Abdomen. CT. Slice 576 of 836. 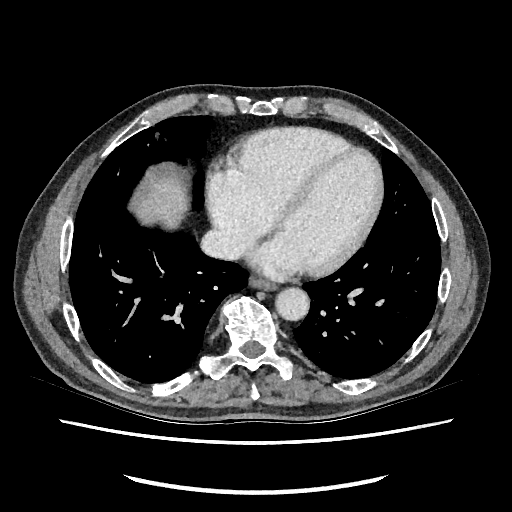
liver: 143:174:185:226